CT scan slice; Image size 512x512
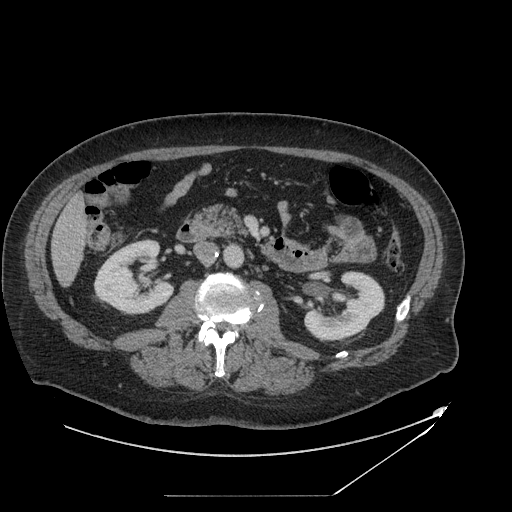 The pancreas is bounded by box(195, 204, 246, 236).